FLAIR MR image.
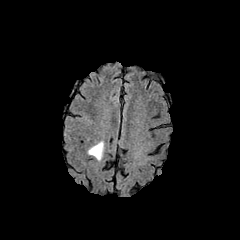
T1-weighted MR.
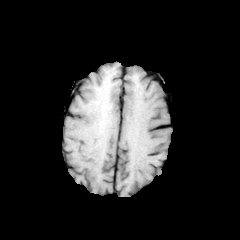
Post-contrast T1-weighted MRI.
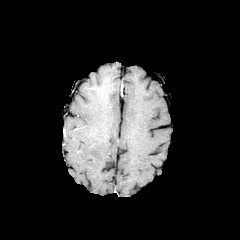
T2-weighted MR image.
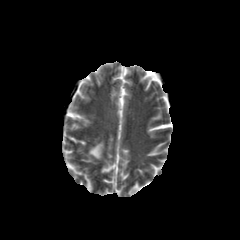
240x240
Edema = (87, 140, 104, 160).